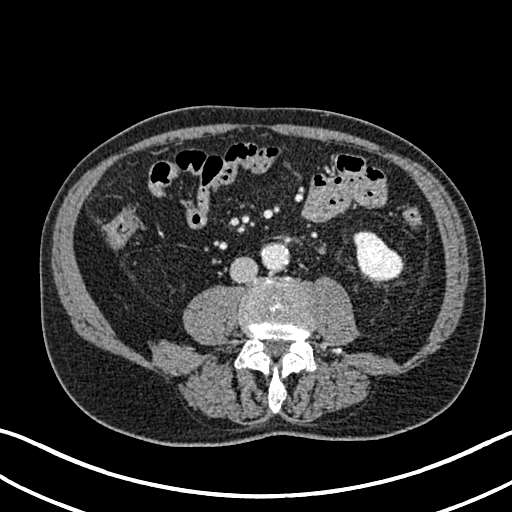 Image size 512x512 | CT scan slice
* kidney: (left=354, top=232, right=402, bottom=279)